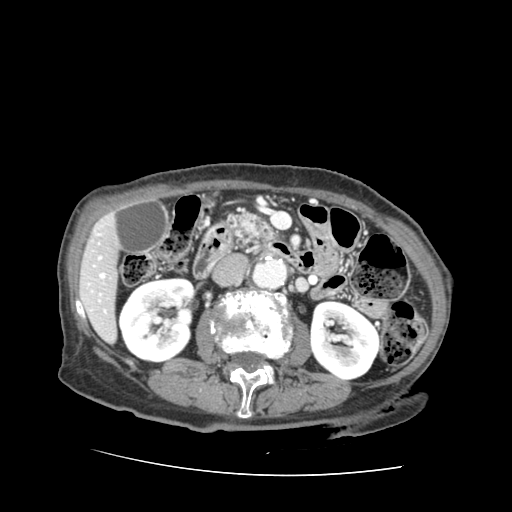

Computed tomography; 512x512

The pancreas appears at [225, 209, 277, 243].